FLAIR MRI.
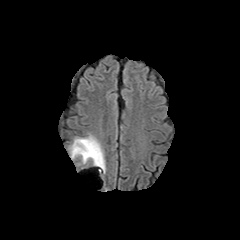
T1-weighted MR image.
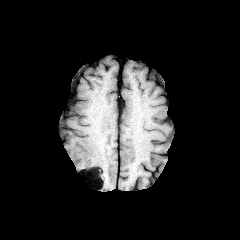
Post-contrast T1-weighted MRI.
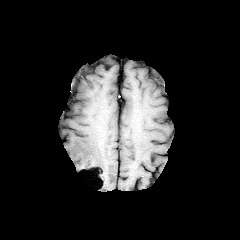
T2-weighted MRI.
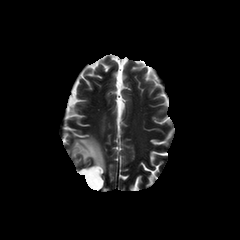
240x240 px | Brain
Edema = (x1=68, y1=134, x2=106, y2=176).